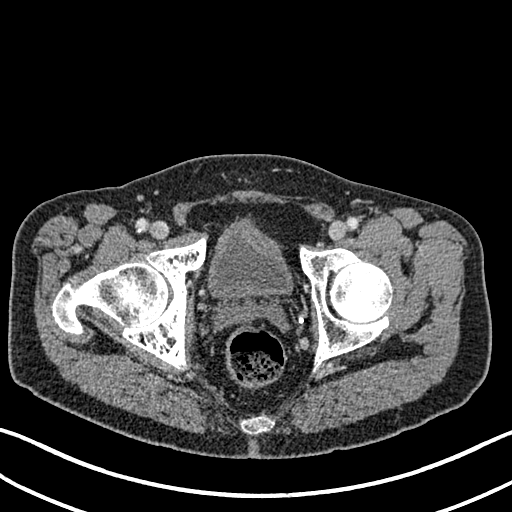

CT
* urinary bladder: x1=207 y1=228 x2=292 y2=303